CT. Chest. 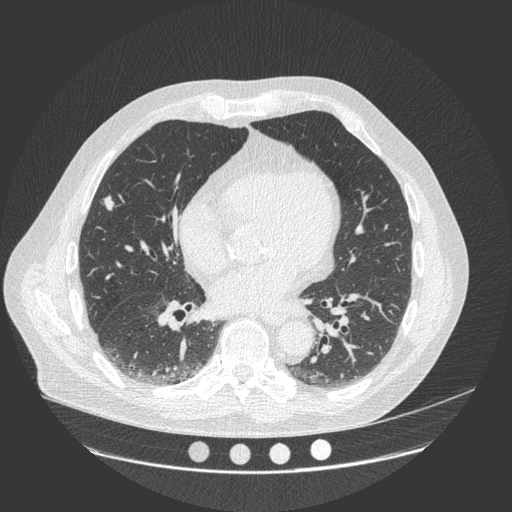 Findings:
• lung tumor: l=99, t=194, r=114, b=211